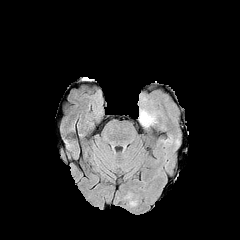
FLAIR magnetic resonance.
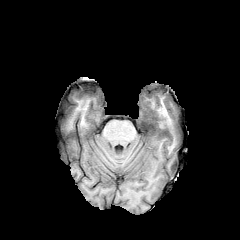
Same slice, T1-weighted MR image.
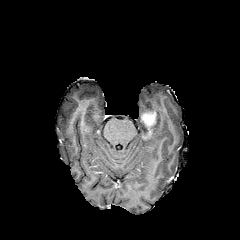
Post-contrast T1-weighted MR image.
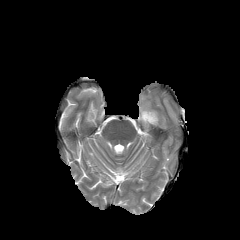
T2-weighted MRI of the same slice.
Head, 240x240
Annotated regions:
* enhancing tumor: [x1=141, y1=112, x2=155, y2=125]
* edema: [x1=138, y1=108, x2=152, y2=127]